CT 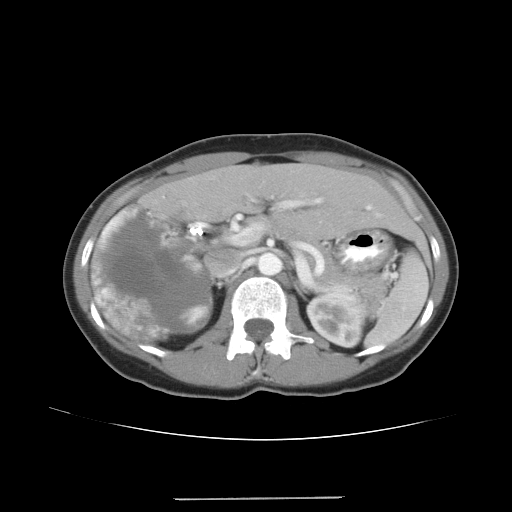

Findings:
• pancreas: region(220, 214, 389, 316)